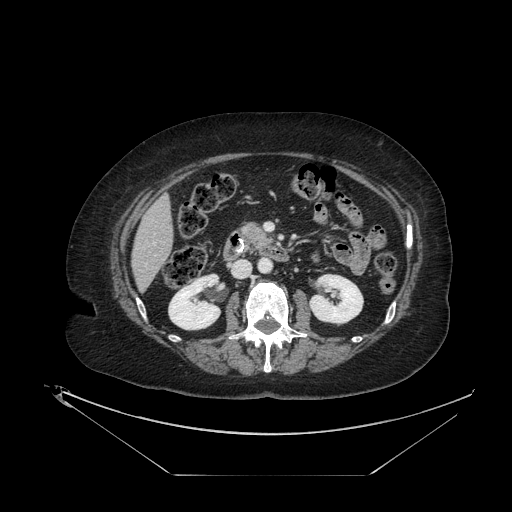

CT

pancreas: [242, 222, 273, 250]